CT; Lower abdomen; 512x512

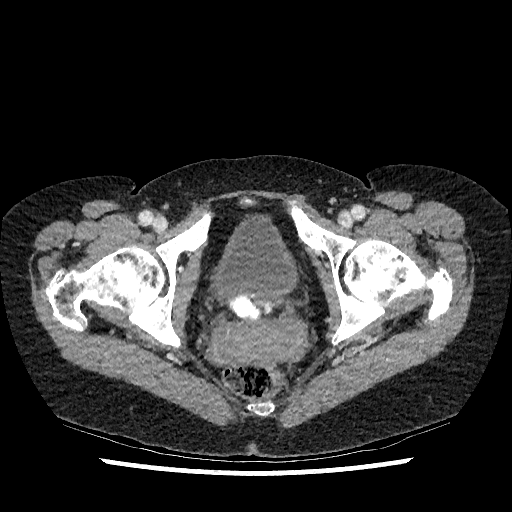

urinary bladder: 211 212 299 294